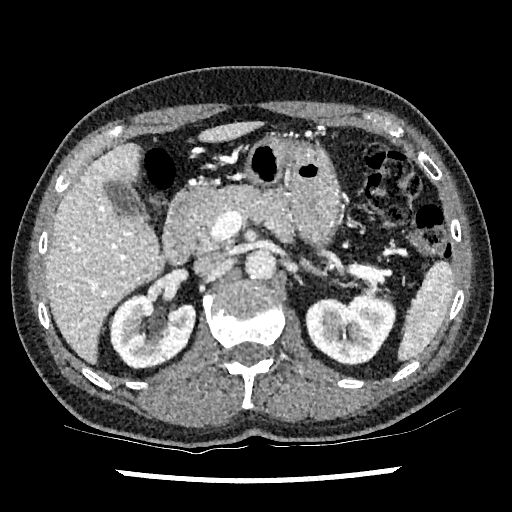
Computed tomography. 512x512. Liver — 46, 143, 165, 363; 198, 121, 262, 142.
Kidney — 307, 296, 394, 363; 112, 292, 194, 366.